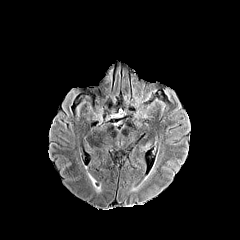
FLAIR MRI.
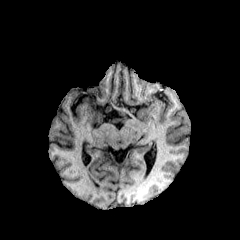
T1-weighted magnetic resonance.
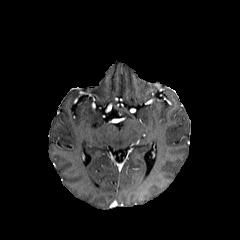
Post-contrast T1-weighted magnetic resonance.
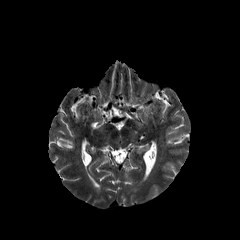
T2-weighted magnetic resonance.
Brain
Edema — [147, 149, 158, 177].